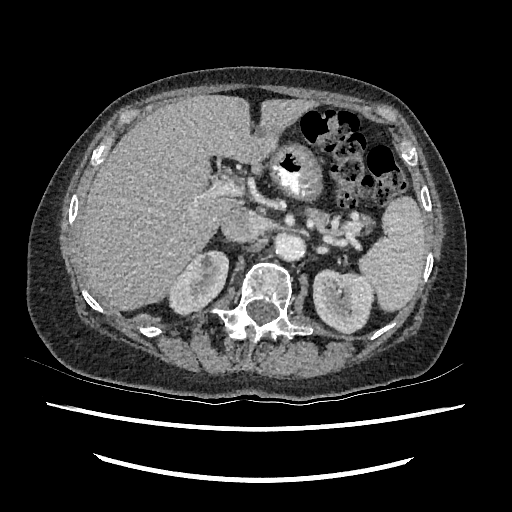 Abdomen | Computed tomography
2 kidney regions are located at (x1=313, y1=270, x2=377, y2=333), (x1=169, y1=251, x2=228, y2=314). The focal liver lesion lies within (x1=256, y1=125, x2=268, y2=137). The liver is at (x1=83, y1=95, x2=318, y2=310).